Computed tomography

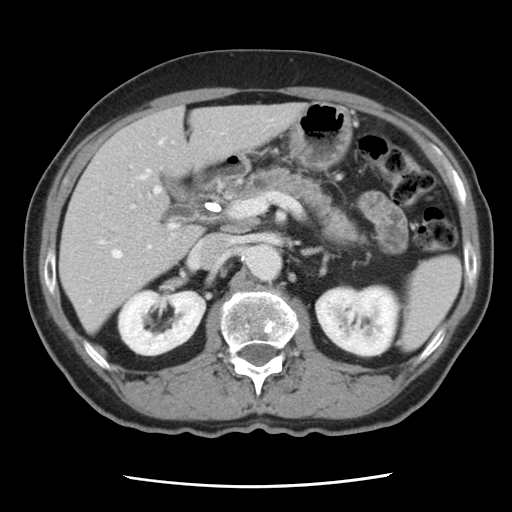
pancreas:
  - region(241, 167, 365, 245)
pancreatic_tumor:
  - region(235, 217, 260, 225)